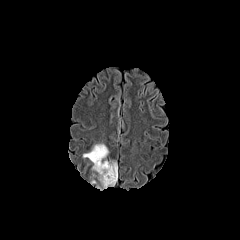
FLAIR MR image.
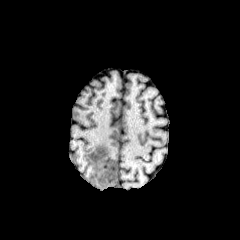
T1-weighted magnetic resonance.
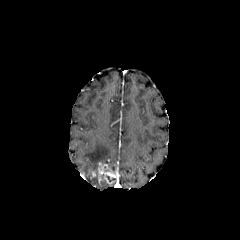
Post-contrast T1-weighted MR.
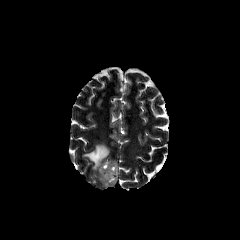
T2-weighted magnetic resonance.
Head. Image size 240x240.
Enhancing tumor = left=97, top=162, right=117, bottom=183.
Edema = left=83, top=143, right=109, bottom=171.
Non-enhancing tumor core = left=105, top=161, right=117, bottom=171; left=100, top=174, right=115, bottom=185.